Slice index 93; Field of view 379x379 mm; CT scan slice; Abdomen 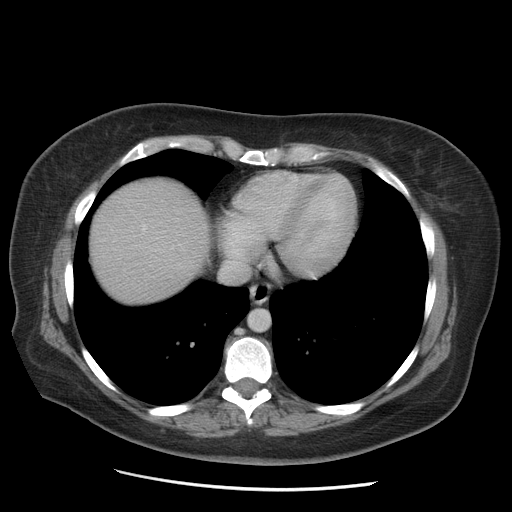

Liver: bounding box box(90, 181, 208, 301).